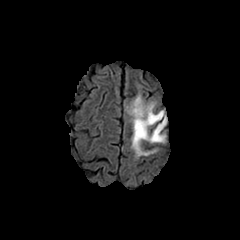
FLAIR MRI.
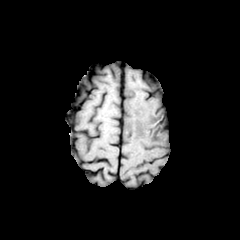
Same slice, T1-weighted MR image.
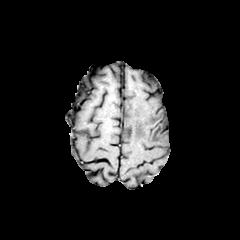
Post-contrast T1-weighted MRI of the same slice.
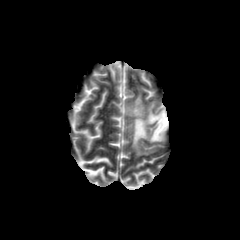
T2-weighted MR image.
Brain.
Annotated regions:
• edema: 126,94,167,156
• non-enhancing tumor core: 148,114,165,139